Brain
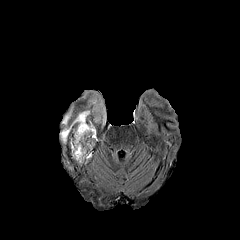
FLAIR MR.
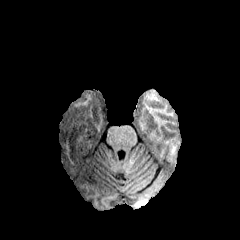
T1-weighted MR.
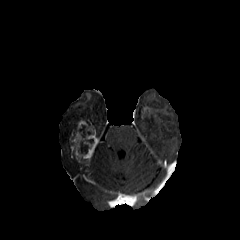
Post-contrast T1-weighted magnetic resonance of the same slice.
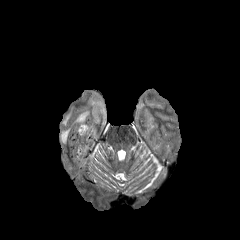
T2-weighted MRI.
The enhancing tumor is located at x1=69 y1=119 x2=98 y2=165. 2 non-enhancing tumor core regions are bounded by x1=78 y1=125 x2=93 y2=143, x1=80 y1=142 x2=88 y2=152. The edema appears at x1=59 y1=90 x2=106 y2=147.